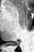

Medial temporal lobe; MR image

<segmentation>
  <posterior_hippocampus><box>8,41,19,45</box></posterior_hippocampus>
</segmentation>